Slice 42/120; Image width 400 mm; MR image; Heart 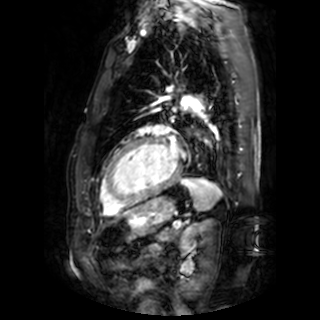
<segmentation>
  <left_atrium>170, 143, 179, 155</left_atrium>
</segmentation>